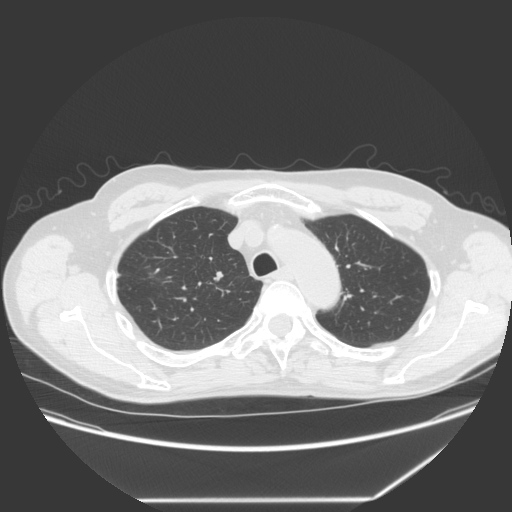
Lung. CT image. The lung tumor appears at (left=146, top=272, right=154, bottom=277).